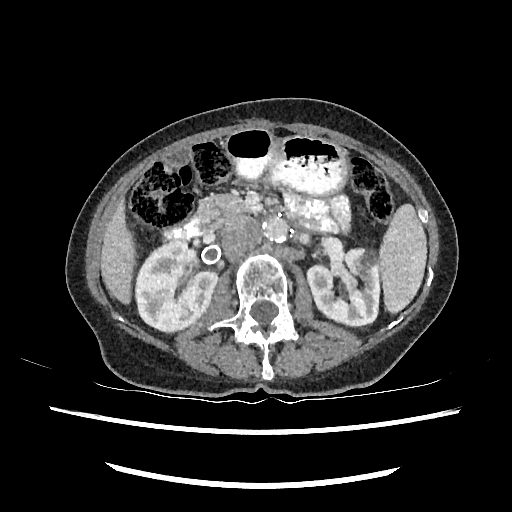

CT scan slice
Liver: bounding box (x1=101, y1=202, x2=134, y2=303).
Kidney: bounding box (x1=308, y1=248, x2=380, y2=325), (x1=136, y1=239, x2=217, y2=330).